FLAIR magnetic resonance.
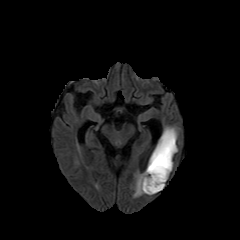
T1-weighted MRI.
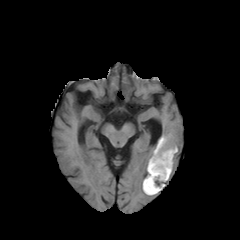
Post-contrast T1-weighted magnetic resonance.
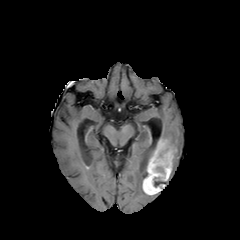
T2-weighted MR image.
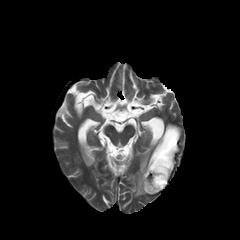
Image size 240x240
Segmented structures:
* edema: bbox(160, 125, 179, 157); bbox(132, 170, 146, 196)
* enhancing tumor: bbox(143, 139, 172, 193)
* non-enhancing tumor core: bbox(153, 177, 166, 190); bbox(158, 129, 176, 157)